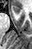
Magnetic resonance
Segmented structures:
• anterior hippocampus: l=13, t=6, r=20, b=13